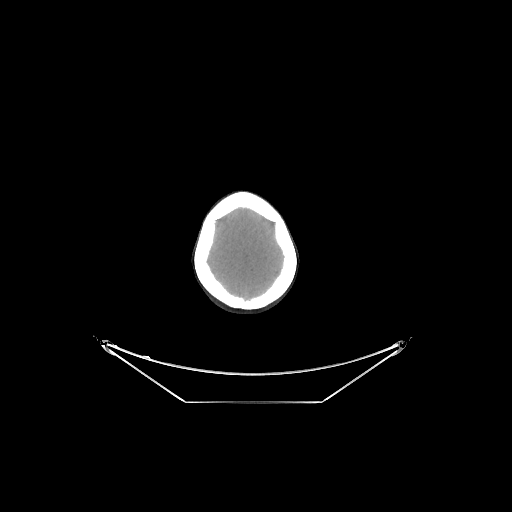 Brain | CT slice
The brain is located at 206:207:284:300.